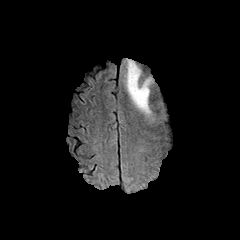
FLAIR MR image.
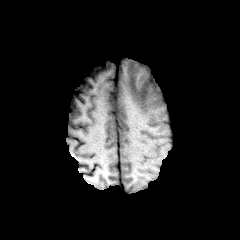
T1-weighted MR image.
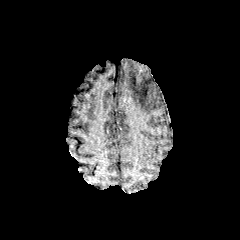
Post-contrast T1-weighted MR image.
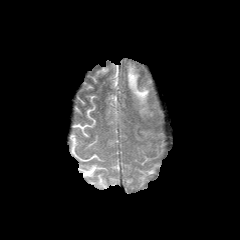
Same slice, T2-weighted magnetic resonance.
Image size 240x240 | Brain
Edema = {"x1": 127, "y1": 60, "x2": 150, "y2": 113}.